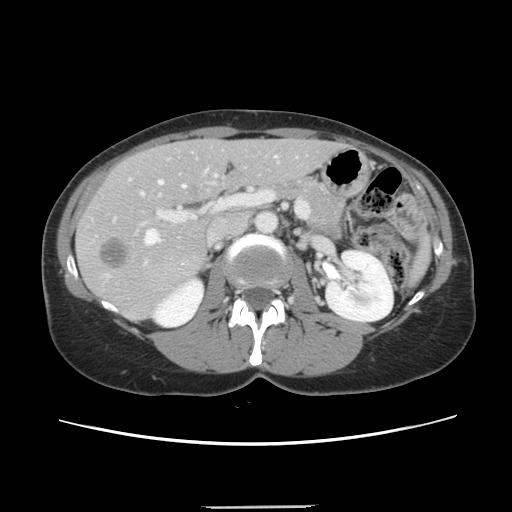

CT scan slice
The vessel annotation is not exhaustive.
The liver tumor is at {"x1": 99, "y1": 238, "x2": 128, "y2": 267}. 11 hepatic vessel regions are bounded by {"x1": 113, "y1": 218, "x2": 114, "y2": 220}, {"x1": 140, "y1": 192, "x2": 143, "y2": 194}, {"x1": 106, "y1": 275, "x2": 108, "y2": 276}, {"x1": 274, "y1": 156, "x2": 278, "y2": 162}, {"x1": 156, "y1": 210, "x2": 166, "y2": 216}, {"x1": 205, "y1": 169, "x2": 206, "y2": 171}, {"x1": 173, "y1": 220, "x2": 181, "y2": 222}, {"x1": 214, "y1": 174, "x2": 216, "y2": 175}, {"x1": 144, "y1": 229, "x2": 159, "y2": 243}, {"x1": 183, "y1": 185, "x2": 184, "y2": 187}, {"x1": 158, "y1": 180, "x2": 162, "y2": 183}.